FLAIR MRI.
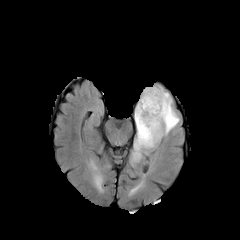
T1-weighted MRI.
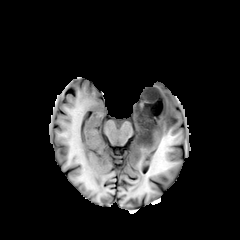
Post-contrast T1-weighted magnetic resonance.
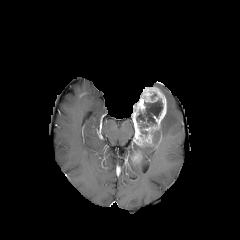
T2-weighted magnetic resonance.
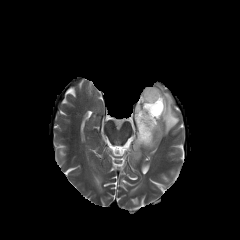
Head, 240x240
Edema — box(134, 85, 179, 152).
Enhancing tumor — box(134, 87, 166, 145).
Non-enhancing tumor core — box(138, 123, 148, 134); box(136, 99, 162, 124).